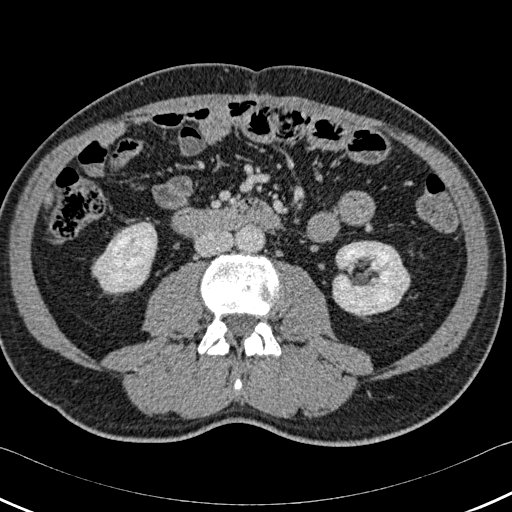 Abdomen | CT

kidney: 333, 242, 409, 314; 93, 223, 156, 292 | bone: 234, 379, 241, 390; 244, 322, 280, 356; 198, 254, 279, 354